Brain; Slice 101/155
FLAIR MRI.
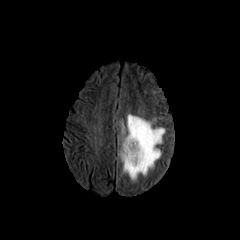
T1-weighted magnetic resonance.
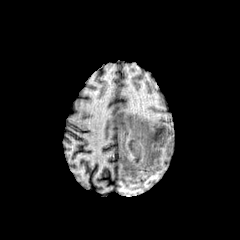
Post-contrast T1-weighted magnetic resonance.
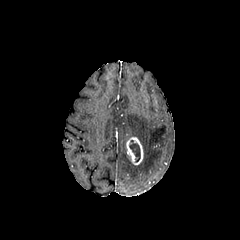
T2-weighted MR.
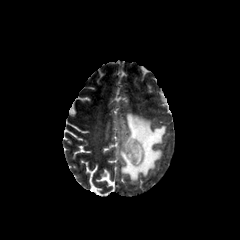
non-enhancing tumor core: (129, 140, 140, 162) | edema: (118, 113, 166, 183) | enhancing tumor: (125, 138, 143, 164)